Head; Slice 128/155
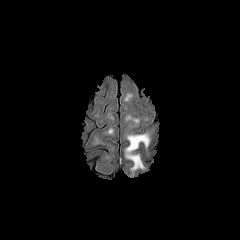
FLAIR MRI.
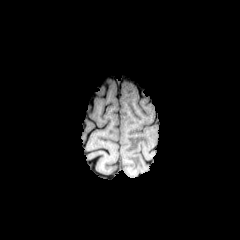
T1-weighted magnetic resonance of the same slice.
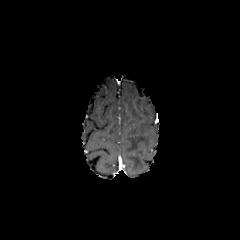
Post-contrast T1-weighted magnetic resonance of the same slice.
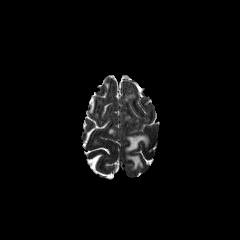
T2-weighted MRI.
{"edema": ["x1=125, y1=135, x2=149, y2=153", "x1=126, y1=156, x2=144, y2=170"]}